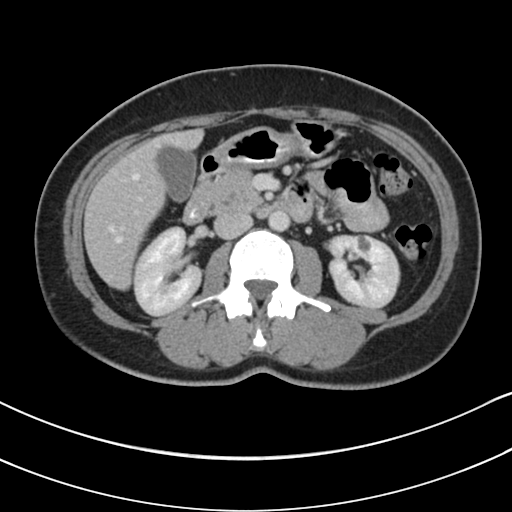

Computed tomography

pancreas: x1=201 y1=163 x2=263 y2=217